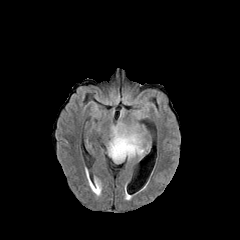
FLAIR MRI.
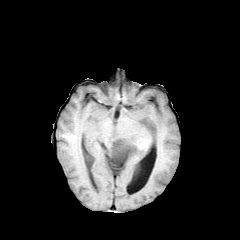
T1-weighted MR image.
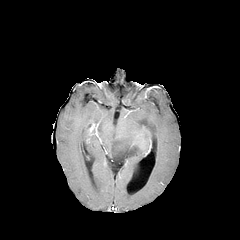
Post-contrast T1-weighted MRI of the same slice.
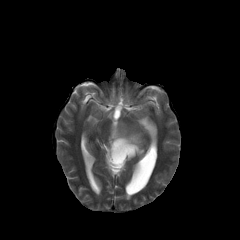
T2-weighted MR image of the same slice.
Edema: 112:92:119:104, 105:108:151:164, 122:93:130:104.
Non-enhancing tumor core: 113:142:134:157.